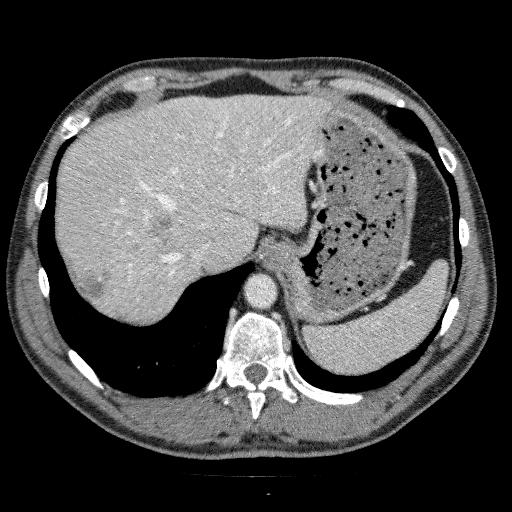 CT slice. Liver lesion = 112,309,131,320; 65,253,111,300; 148,213,174,244; 228,144,239,158.
Liver = 57,94,331,322.